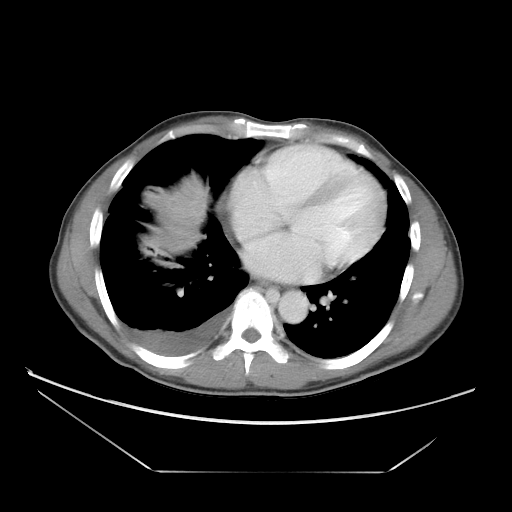
CT. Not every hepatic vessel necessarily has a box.
<segmentation>
  <liver_tumor>(166, 190, 194, 218)</liver_tumor>
</segmentation>